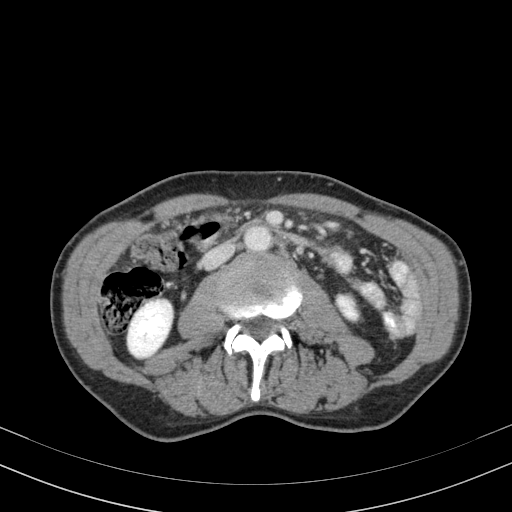
CT; 512x512
Kidney = x1=128, y1=300, x2=172, y2=356; x1=338, y1=296, x2=356, y2=318.